Slice 59 of 155 | 240x240
FLAIR MR image.
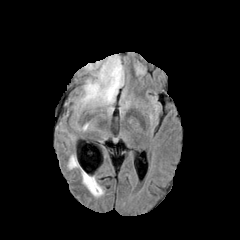
T1-weighted MRI.
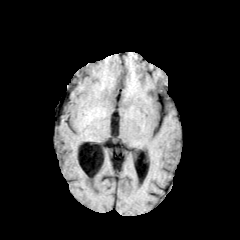
Post-contrast T1-weighted MR image.
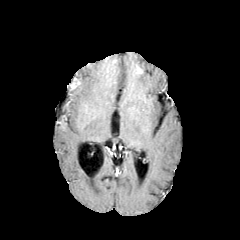
T2-weighted MR image.
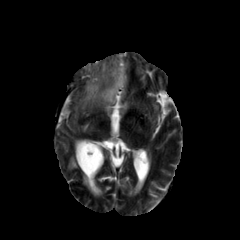
3 edema regions are located at [79, 56, 125, 114], [67, 152, 79, 169], [80, 168, 104, 197].